Brain. Slice index 109. 240x240.
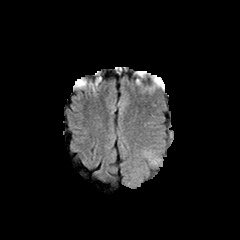
FLAIR MRI.
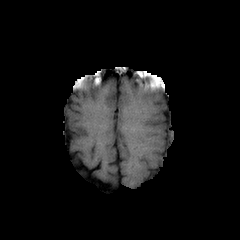
Same slice, T1-weighted MR image.
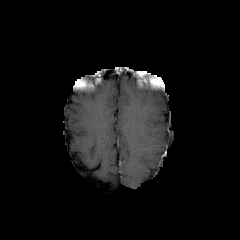
Same slice, post-contrast T1-weighted MRI.
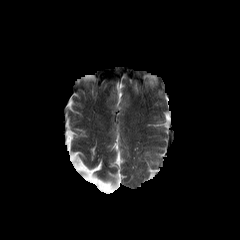
T2-weighted MR image.
• edema: <bbox>142, 151, 159, 165</bbox>